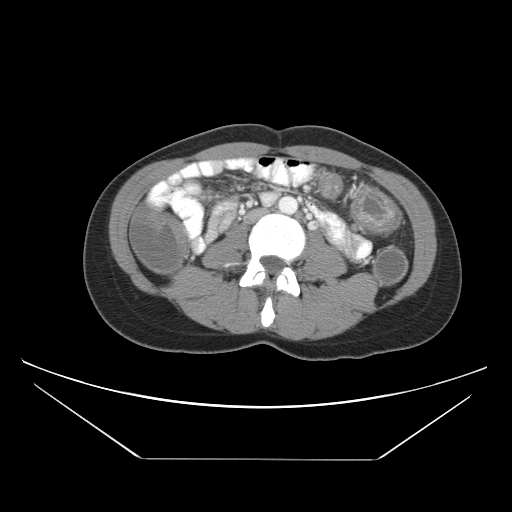
Computed tomography, 512x512
Annotated regions:
* colon tumor: (361,209,395,225)